Computed tomography. 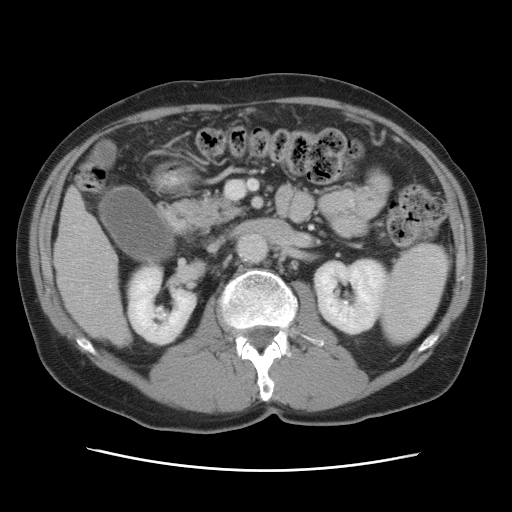

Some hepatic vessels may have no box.
<segmentation>
  <hepatic_vessel>bbox(84, 286, 87, 294); bbox(96, 297, 98, 301); bbox(108, 285, 111, 287)</hepatic_vessel>
</segmentation>